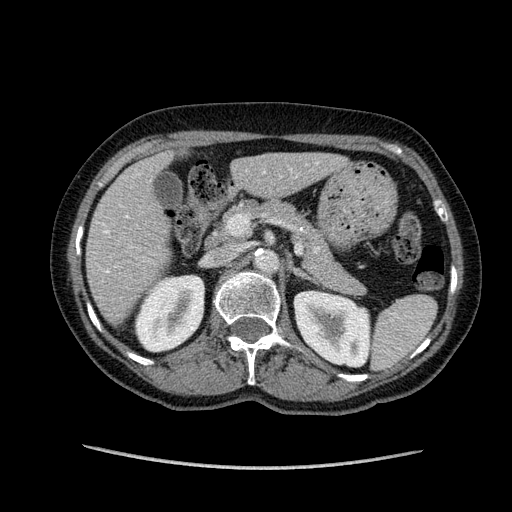 CT
2 liver regions are bounded by <bbox>234, 152, 335, 194</bbox>, <bbox>87, 156, 170, 312</bbox>. 2 kidney regions are located at <bbox>294, 291, 368, 366</bbox>, <bbox>136, 276, 203, 351</bbox>.